Abdomen. CT. Image width 383 mm.
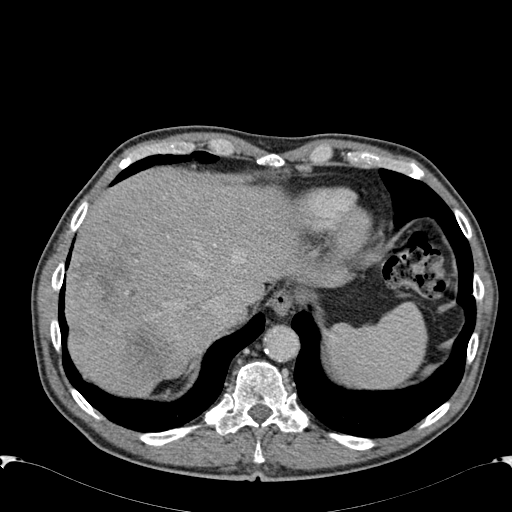 {"focal_liver_lesion": ["[125,324,169,376]", "[71,239,135,313]"], "liver": ["[66,167,350,397]"]}